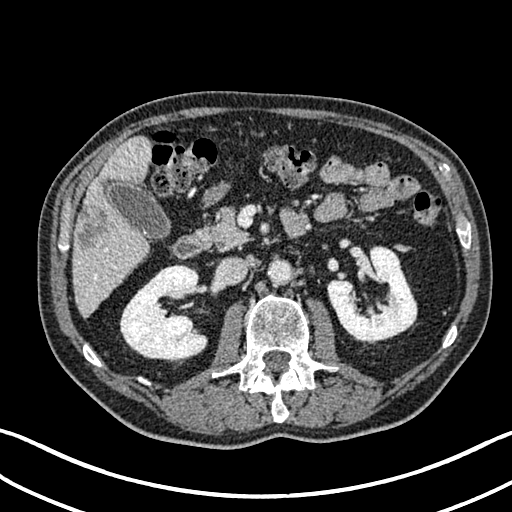 512x512 px. Computed tomography.
{"liver": ["73 137 150 316"], "hepatic_lesion": ["78 205 108 247"], "kidney": ["328 247 416 340", "121 266 206 359"]}